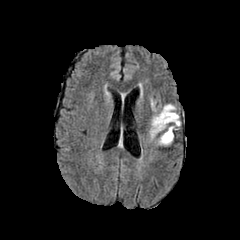
FLAIR MR image.
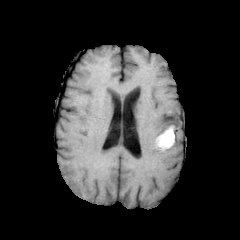
T1-weighted MR.
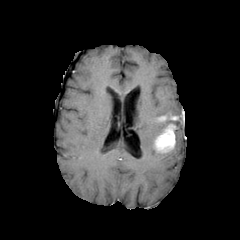
Post-contrast T1-weighted MR image.
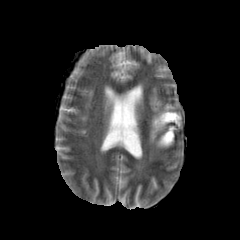
T2-weighted MRI.
Enhancing tumor: bounding box 158,126,175,144; 158,114,179,121.
Edema: bounding box 149,99,181,142; 138,90,143,106.
Non-enhancing tumor core: bounding box 154,134,174,149.